CT image; Abdomen; Image size 512x512; Field of view 335x335 mm

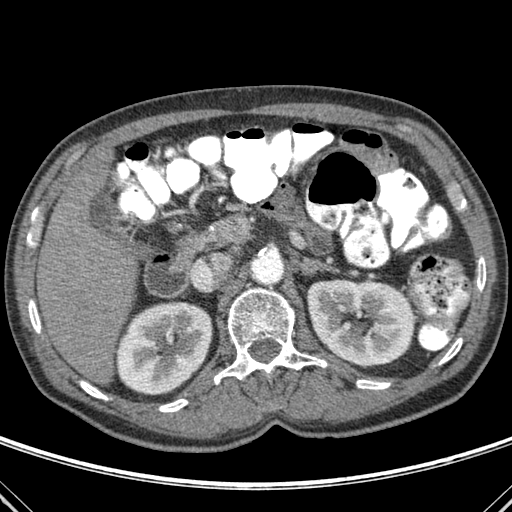

Bone = (159,399,187,412), (459,196,466,208), (27,232,34,245), (214,288,326,383), (439,338,462,364), (31,210,37,222), (356,380,390,389), (80,381,108,400), (28,300,40,333), (477,256,485,291).
Liver = (37,154,137,384).
Kidney = (118,303,211,393), (166,325,173,341), (308,280,413,364).